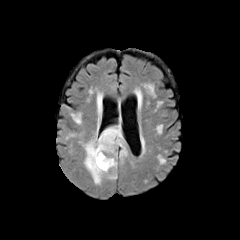
FLAIR MRI.
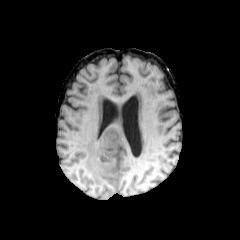
Same slice, T1-weighted MRI.
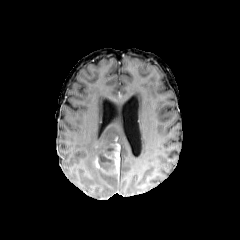
Post-contrast T1-weighted MR image of the same slice.
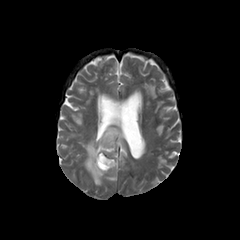
Same slice, T2-weighted MR image.
The edema is bounded by x1=79, y1=103, x2=128, y2=184. The enhancing tumor is at x1=93, y1=143, x2=120, y2=177. The non-enhancing tumor core is at x1=97, y1=141, x2=120, y2=171.